Field of view 240x240 mm; Brain
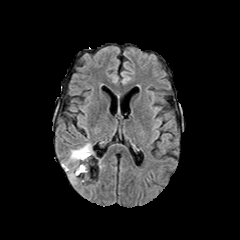
FLAIR MRI.
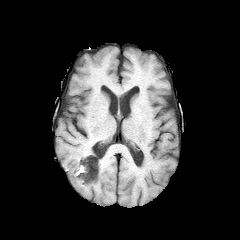
Same slice, T1-weighted MR.
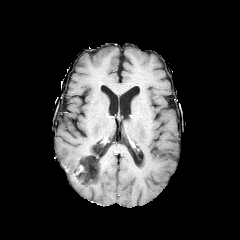
Post-contrast T1-weighted magnetic resonance.
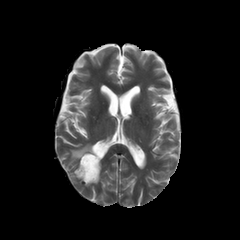
T2-weighted MR image.
The edema is located at region(62, 143, 92, 175). The non-enhancing tumor core is bounded by region(77, 148, 94, 177).